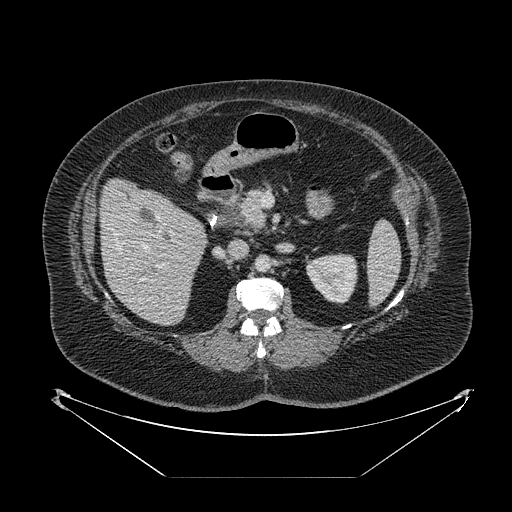

CT slice. 512x512 px.
Pancreas at 240:189:267:229.